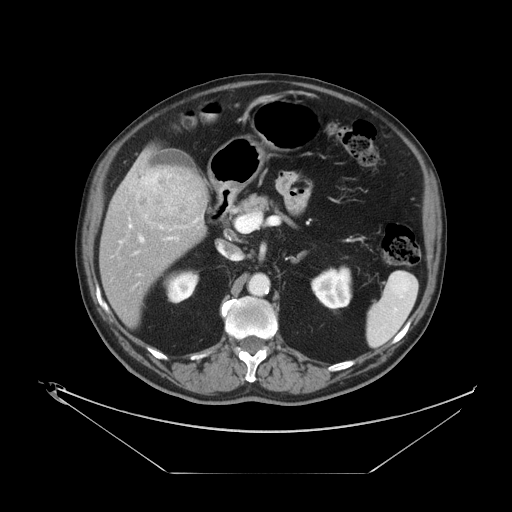
Computed tomography
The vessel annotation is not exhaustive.
Top 15 of 18 hepatic vessel regions — (left=140, top=171, right=151, bottom=185), (left=168, top=228, right=171, bottom=230), (left=162, top=169, right=166, bottom=170), (left=132, top=180, right=136, bottom=183), (left=119, top=240, right=123, bottom=246), (left=130, top=188, right=134, bottom=190), (left=143, top=214, right=153, bottom=226), (left=166, top=237, right=178, bottom=239), (left=136, top=191, right=140, bottom=196), (left=135, top=251, right=138, bottom=253), (left=196, top=216, right=202, bottom=221), (left=192, top=222, right=195, bottom=224), (left=160, top=226, right=162, bottom=228), (left=128, top=218, right=132, bottom=228), (left=139, top=236, right=143, bottom=242).
Liver tumor — (left=139, top=171, right=204, bottom=227).